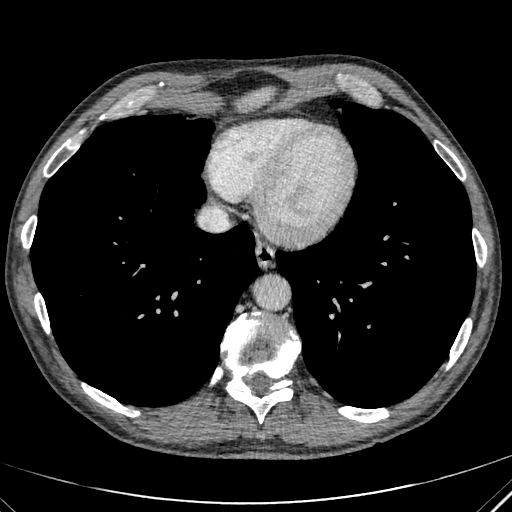

Computed tomography
liver:
  - bbox(237, 87, 273, 112)